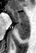

Image size 36x53. MR. Hippocampus. The posterior hippocampus is located at box(15, 24, 29, 39). The anterior hippocampus appears at box(8, 8, 29, 23).